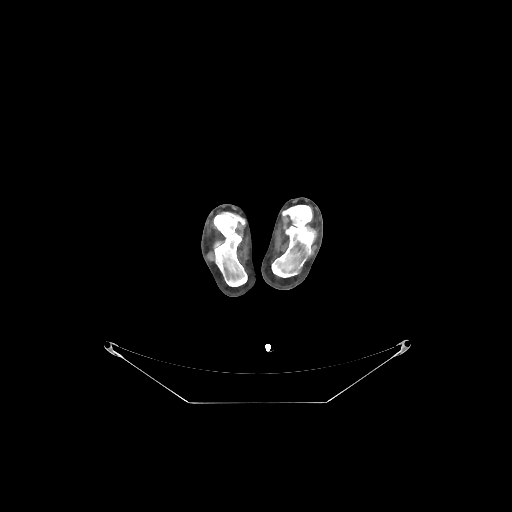

Computed tomography. 512x512 px. Segmented structures:
* bone: [x1=213, y1=212, x2=247, y2=286], [x1=272, y1=205, x2=315, y2=277]